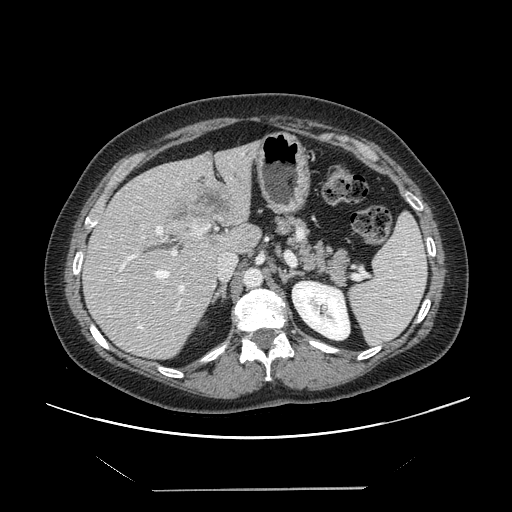 512x512 px; Computed tomography

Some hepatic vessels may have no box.
liver tumor: 169, 183, 234, 238 | hepatic vessel: 171, 251, 175, 256; 178, 283, 188, 294; 155, 225, 163, 236; 119, 254, 137, 271; 155, 266, 170, 280; 218, 253, 235, 279; 176, 300, 180, 310; 138, 326, 141, 327; 173, 316, 176, 318; 109, 307, 110, 310